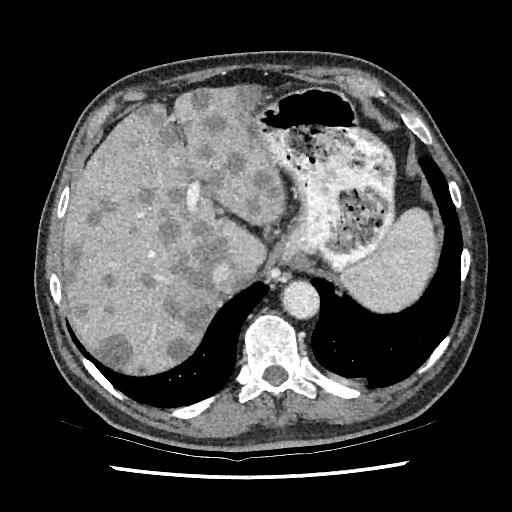 Abdomen | CT slice
Most prominent 15 of 20 hepatic lesion regions — box=[246, 170, 280, 215]; box=[135, 104, 178, 151]; box=[190, 91, 210, 108]; box=[93, 334, 134, 369]; box=[197, 145, 215, 160]; box=[163, 219, 230, 360]; box=[158, 209, 181, 244]; box=[234, 86, 260, 149]; box=[89, 197, 117, 225]; box=[202, 116, 225, 131]; box=[205, 153, 245, 189]; box=[128, 187, 157, 206]; box=[166, 185, 189, 218]; box=[71, 301, 90, 319]; box=[64, 238, 86, 285].
Liver — box=[64, 87, 284, 372]; box=[139, 102, 161, 110]; box=[189, 329, 204, 352]; box=[208, 286, 228, 322].